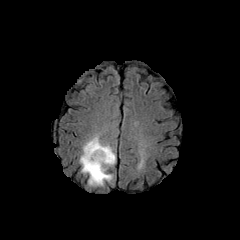
FLAIR magnetic resonance.
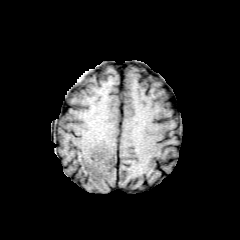
Same slice, T1-weighted MR.
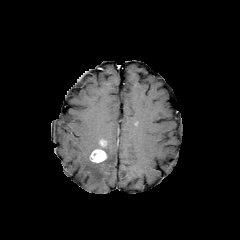
Same slice, post-contrast T1-weighted MR image.
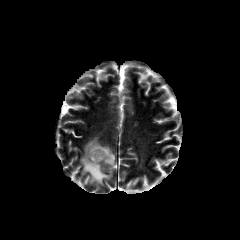
T2-weighted MRI.
240x240
The enhancing tumor lies within <bbox>89, 140, 107, 162</bbox>. The edema lies within <bbox>79, 134, 116, 187</bbox>.